MRI, Hippocampus
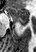 The anterior hippocampus is at l=7, t=6, r=28, b=21. The posterior hippocampus is located at l=17, t=22, r=27, b=27.